MRI; Slice 17 of 34
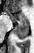

{"posterior_hippocampus": ["rect(14, 23, 28, 39)"], "anterior_hippocampus": ["rect(4, 10, 8, 11)", "rect(9, 12, 27, 22)"]}